FLAIR MR.
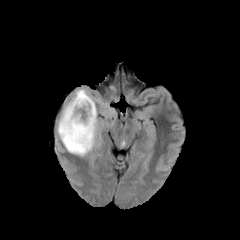
T1-weighted MR image.
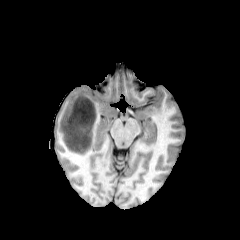
Post-contrast T1-weighted magnetic resonance.
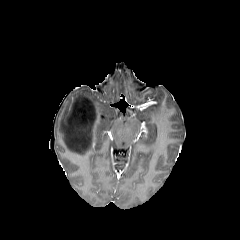
T2-weighted MR.
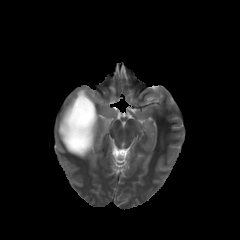
Brain
The edema is at region(56, 88, 100, 157). The non-enhancing tumor core appears at region(62, 96, 95, 152).